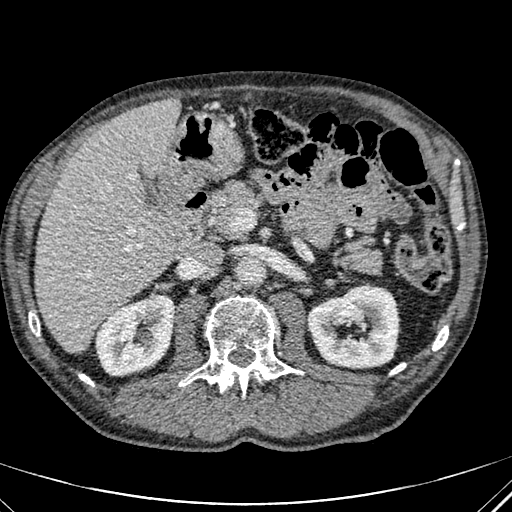
CT scan slice; Abdomen
kidney:
  - (309,287,397,367)
  - (97,296,173,374)
liver:
  - (34,98,191,353)